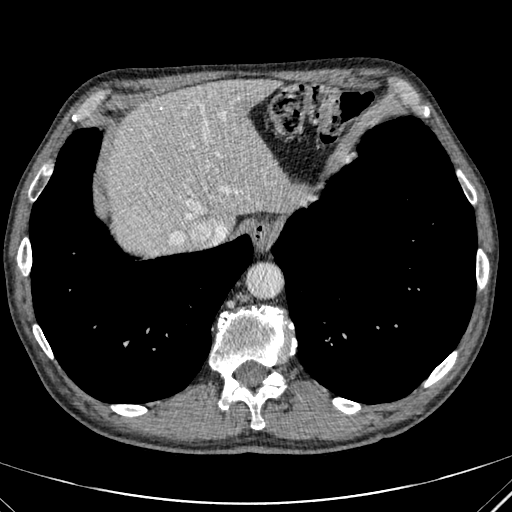
CT | 512x512 | Liver

Liver = x1=106, y1=79, x2=288, y2=254.